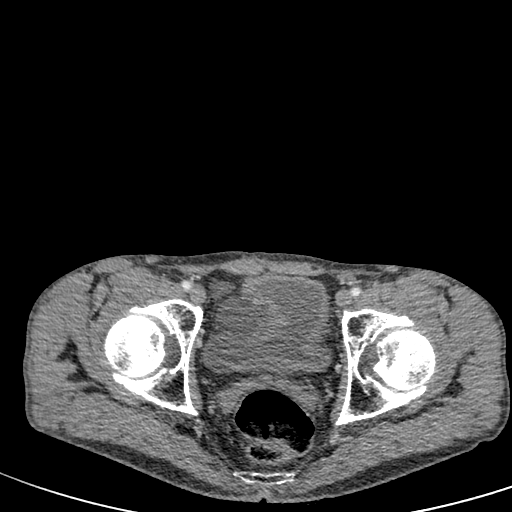

Lower abdomen. CT. 512x512 px.
The urinary bladder is bounded by box=[203, 273, 329, 382].